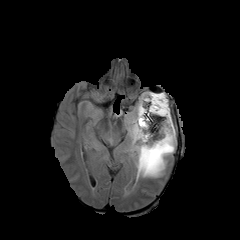
FLAIR MR.
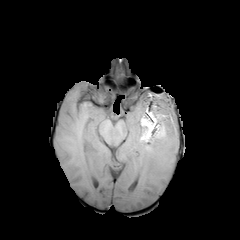
T1-weighted MRI of the same slice.
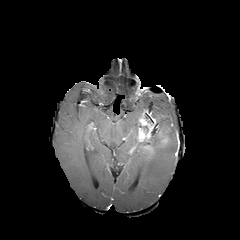
Post-contrast T1-weighted MRI.
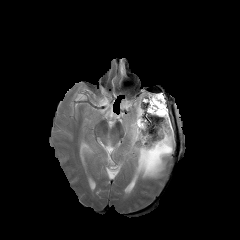
Same slice, T2-weighted MR.
2 non-enhancing tumor core regions appear at l=128, t=140, r=141, b=154; l=138, t=108, r=155, b=144. The edema appears at l=122, t=91, r=175, b=178. 2 enhancing tumor regions are located at l=138, t=116, r=148, b=126; l=136, t=127, r=149, b=141.